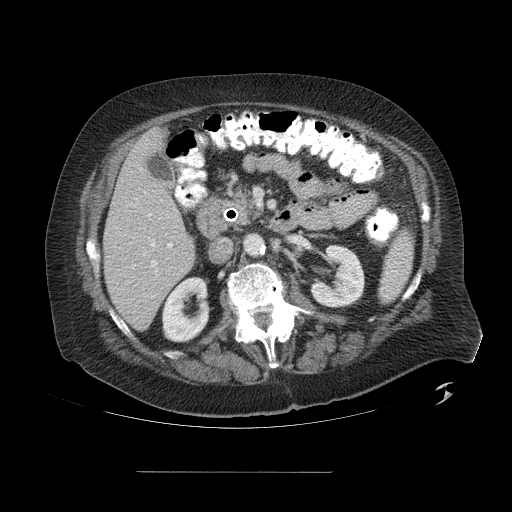
Liver. Computed tomography. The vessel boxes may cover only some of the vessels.
Hepatic vessel — (x1=167, y1=243, x2=172, y2=247), (x1=151, y1=240, x2=154, y2=245), (x1=135, y1=198, x2=137, y2=199), (x1=151, y1=260, x2=157, y2=275), (x1=139, y1=168, x2=142, y2=170), (x1=134, y1=234, x2=135, y2=236), (x1=149, y1=214, x2=150, y2=215).